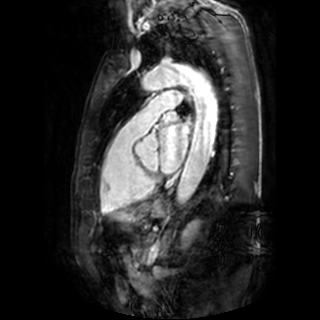 MR image | 320x320 px

left atrium: bbox=[159, 123, 189, 173]; bbox=[166, 112, 178, 121]